FLAIR MR image.
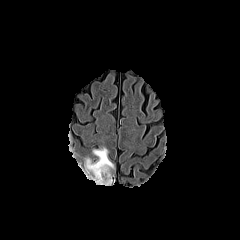
T1-weighted MRI.
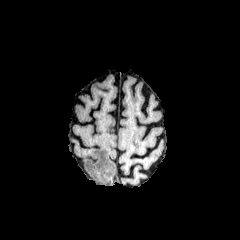
Post-contrast T1-weighted magnetic resonance.
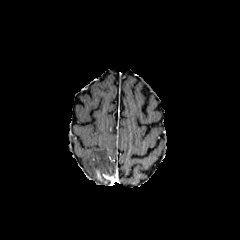
T2-weighted MRI.
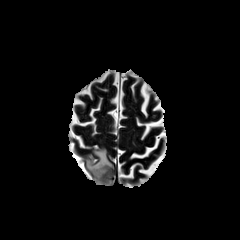
Edema — [85, 149, 113, 176].
Enhancing tumor — [94, 170, 103, 182], [102, 173, 114, 182].